Computed tomography. Slice 131/168. Image size 512x512.
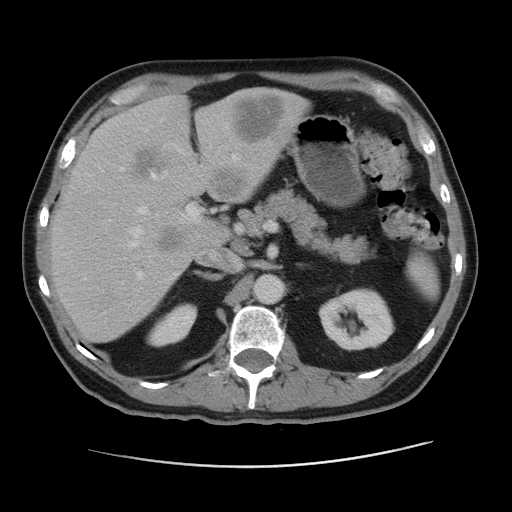

- kidney: [151, 305, 194, 345], [319, 288, 394, 350]
- liver lesion: [210, 169, 245, 198], [134, 150, 166, 180], [159, 227, 183, 250], [232, 92, 285, 141]
- liver: [52, 89, 306, 338]